FLAIR MRI.
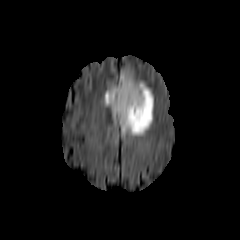
T1-weighted magnetic resonance.
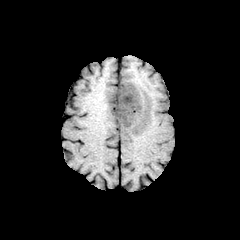
Post-contrast T1-weighted MRI.
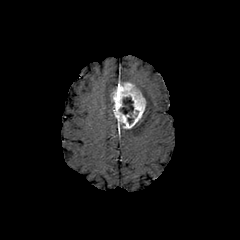
T2-weighted MR image.
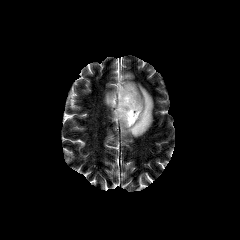
Head.
Non-enhancing tumor core — [120,97,134,124].
Enhancing tumor — [110,79,145,128].
Edema — [104,86,117,123], [120,70,153,136].